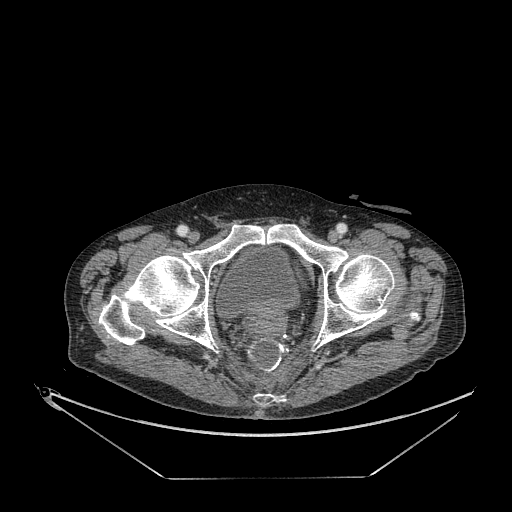
Pelvis; CT slice

urinary_bladder:
  - 216, 244, 299, 318